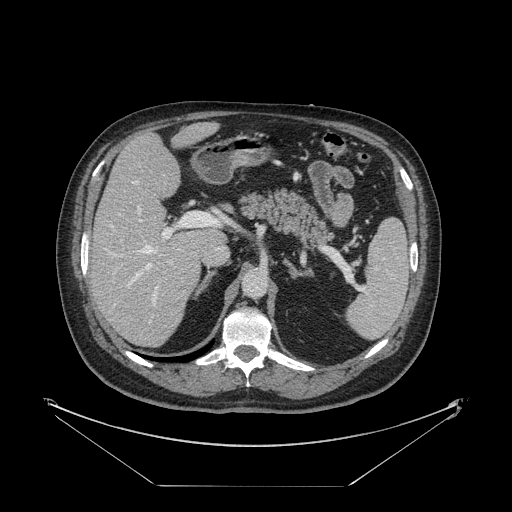
CT image | Liver | 512x512

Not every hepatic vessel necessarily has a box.
hepatic vessel: x1=149 y1=321 x2=150 y2=323, x1=137 y1=205 x2=139 y2=212, x1=152 y1=286 x2=157 y2=301